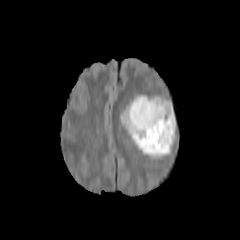
FLAIR magnetic resonance.
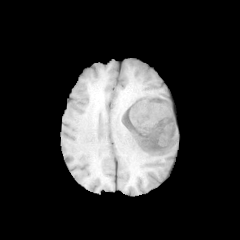
T1-weighted magnetic resonance.
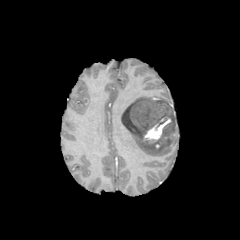
Same slice, post-contrast T1-weighted MR.
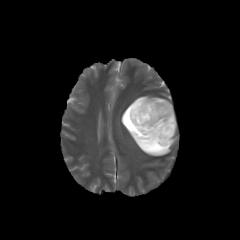
T2-weighted MR image.
Image size 240x240.
non-enhancing_tumor_core:
  - l=121, t=98, r=176, b=144
edema:
  - l=121, t=119, r=173, b=157
  - l=123, t=94, r=170, b=113
enhancing_tumor:
  - l=143, t=116, r=171, b=143